FLAIR MRI.
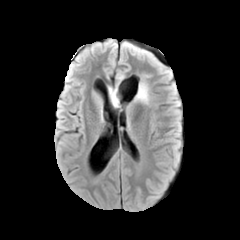
T1-weighted MRI.
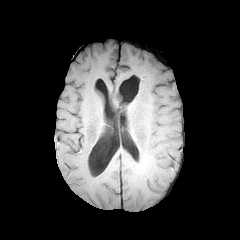
Post-contrast T1-weighted MRI.
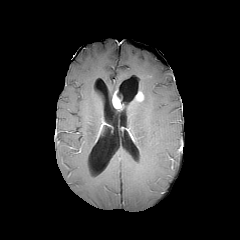
T2-weighted MR.
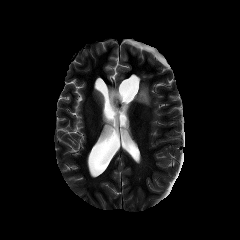
2 enhancing tumor regions appear at box(112, 91, 121, 107); box(136, 92, 143, 100). 2 edema regions appear at box(118, 90, 136, 111); box(138, 82, 149, 104).